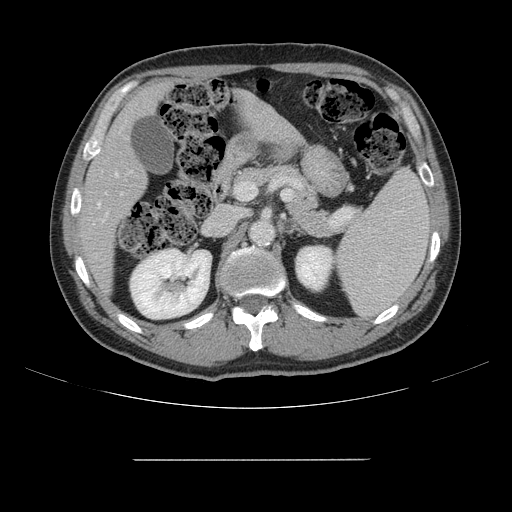

Abdomen. CT image.
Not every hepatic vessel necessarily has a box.
5 hepatic vessel regions appear at [x1=100, y1=218, x2=103, y2=219], [x1=106, y1=212, x2=108, y2=215], [x1=121, y1=192, x2=122, y2=194], [x1=116, y1=172, x2=117, y2=176], [x1=98, y1=203, x2=100, y2=206].